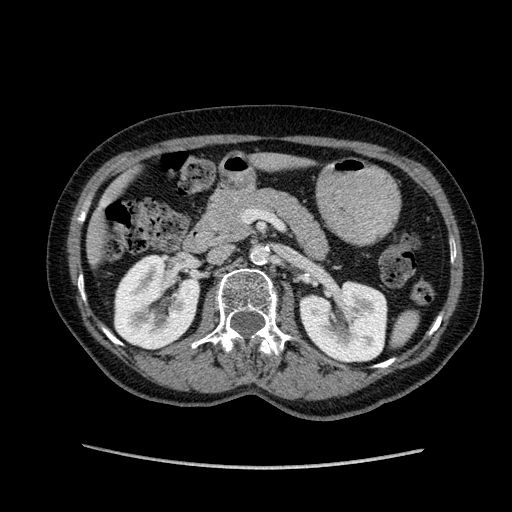
CT image.
2 liver regions are bounded by x1=254, y1=152, x2=306, y2=169; x1=84, y1=195, x2=113, y2=260. 2 kidney regions are bounded by x1=301, y1=278, x2=386, y2=361; x1=115, y1=256, x2=198, y2=348.